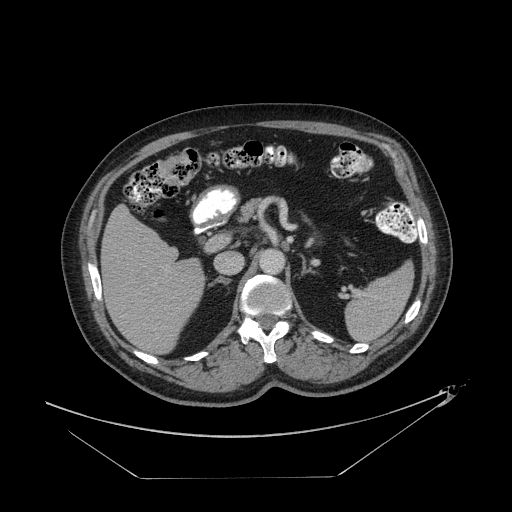 CT.
Colon tumor = bbox(160, 154, 187, 185).